Abdomen. CT slice.

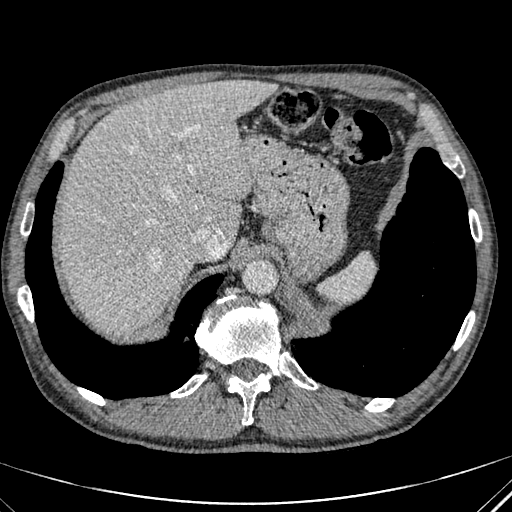
<segmentation>
  <liver><box>61,79,277,331</box></liver>
</segmentation>